CT. Brain. Image size 512x512.
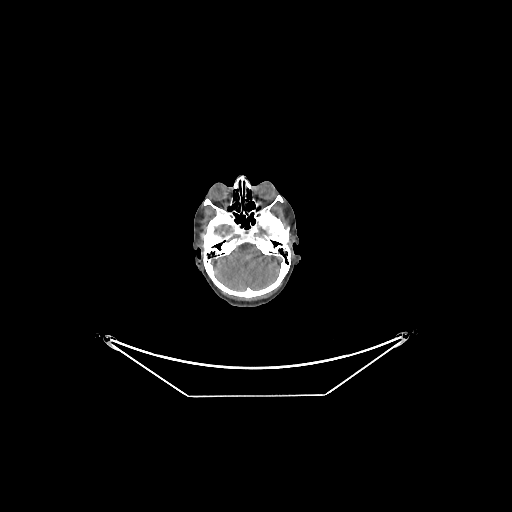
Brain: bounding box (x1=215, y1=224, x2=232, y2=234), (x1=211, y1=244, x2=282, y2=290).